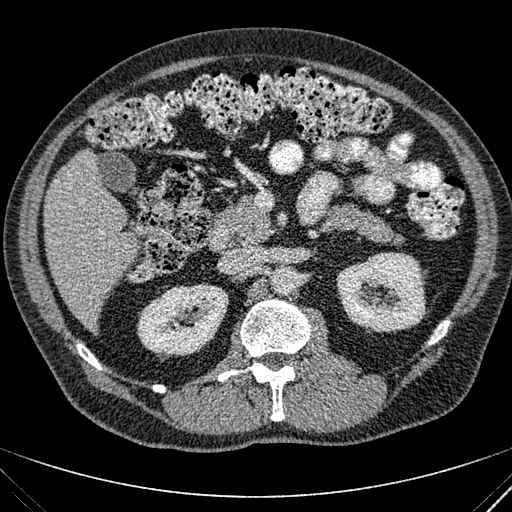
Abdomen; 512x512 px; CT scan slice
{"liver": ["(left=43, top=150, right=139, bottom=333)"], "kidney": ["(left=337, top=252, right=424, bottom=331)", "(left=138, top=284, right=228, bottom=355)"]}